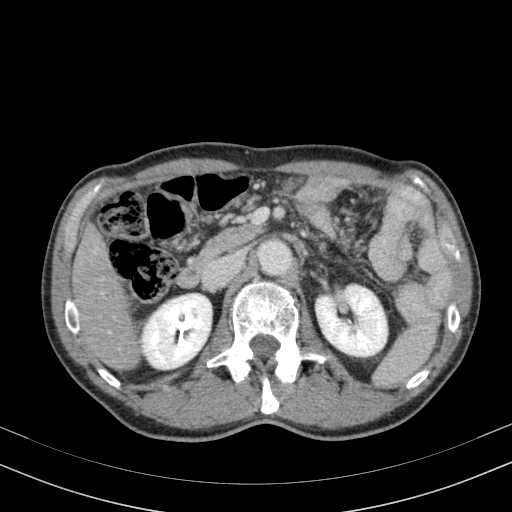 Abdomen. CT slice.
Segmented structures:
• kidney: <bbox>143, 294, 211, 368</bbox>, <bbox>316, 285, 386, 355</bbox>
• liver: <bbox>72, 222, 139, 370</bbox>